CT slice; Abdomen; 512x512; Slice index 114
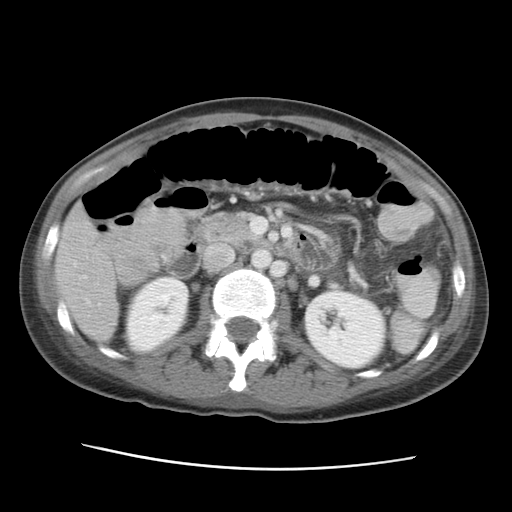
The liver appears at region(55, 202, 115, 336). 2 kidney regions are bounded by region(305, 283, 385, 367); region(127, 277, 187, 350).